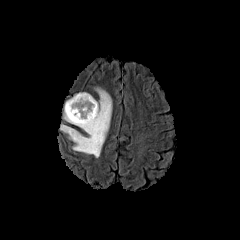
FLAIR magnetic resonance.
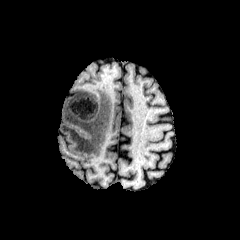
T1-weighted MRI.
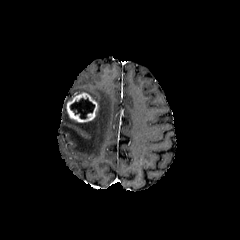
Post-contrast T1-weighted magnetic resonance of the same slice.
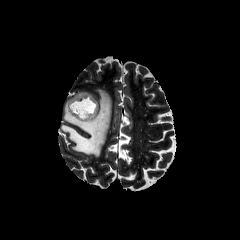
Same slice, T2-weighted MR.
Findings:
- edema: left=60, top=88, right=112, bottom=157
- enhancing tumor: left=66, top=92, right=98, bottom=122
- non-enhancing tumor core: left=69, top=96, right=95, bottom=119